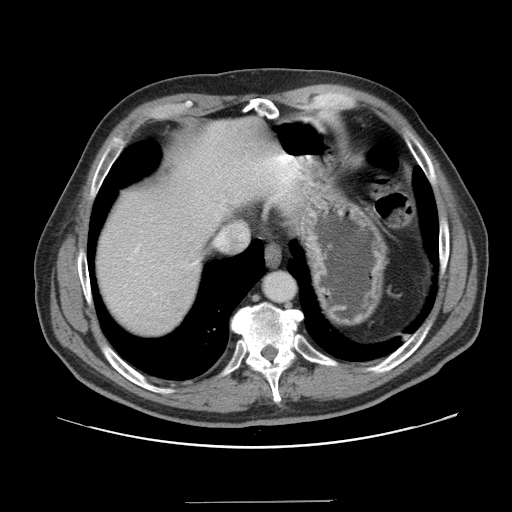 Abdomen, CT

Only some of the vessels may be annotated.
hepatic vessel: x1=219 y1=236 x2=223 y2=242